Brain. Slice 67 of 155.
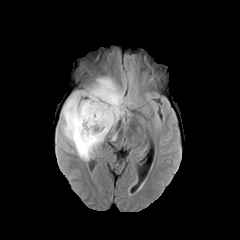
FLAIR MR image.
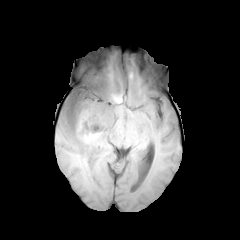
T1-weighted MR.
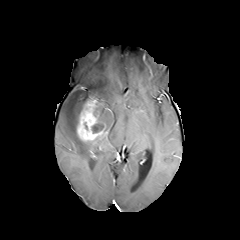
Same slice, post-contrast T1-weighted MRI.
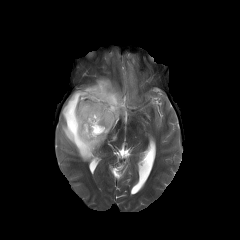
T2-weighted MR of the same slice.
{
  "non-enhancing_tumor_core": [
    "x1=84, y1=96, x2=103, y2=116",
    "x1=91, y1=117, x2=106, y2=133"
  ],
  "enhancing_tumor": [
    "x1=77, y1=100, x2=105, y2=143"
  ],
  "edema": [
    "x1=55, y1=77, x2=131, y2=160"
  ]
}